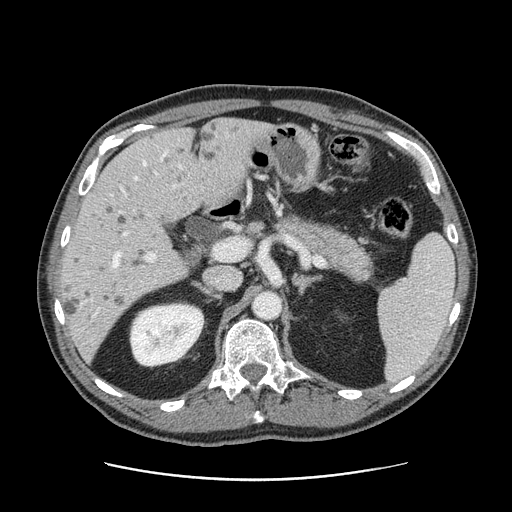

Abdomen; Image size 512x512; CT scan slice
The pancreas is bounded by 274,215,373,284.